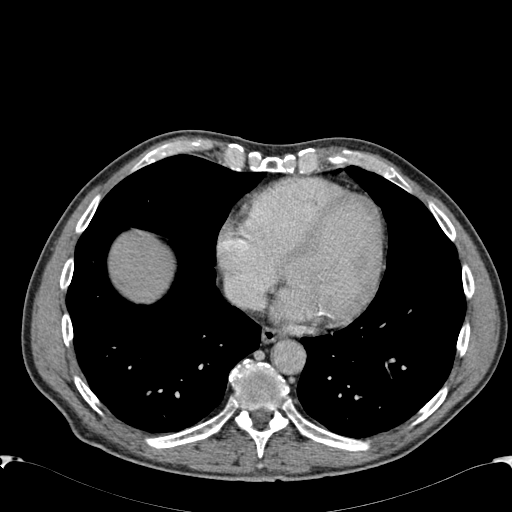 Abdomen. CT.
The liver lies within [110,234,173,301].